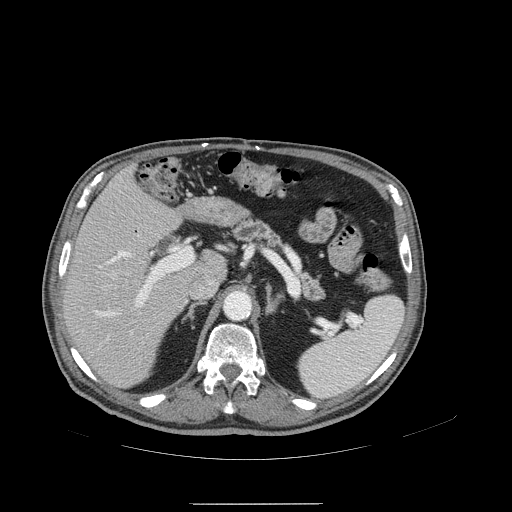 CT slice
Pancreas — [x1=296, y1=266, x2=329, y2=304], [x1=228, y1=216, x2=289, y2=252].